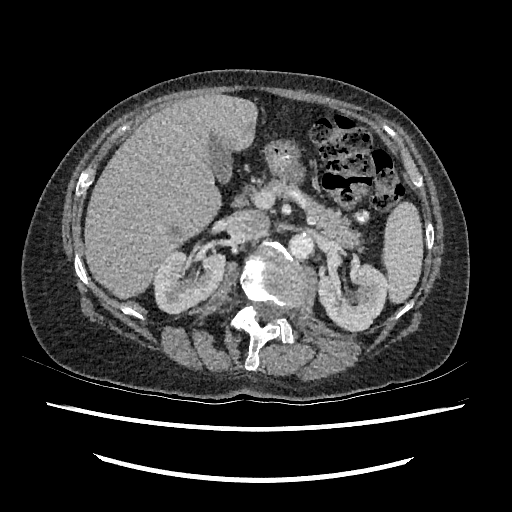 CT slice | Liver

focal_liver_lesion:
  - 173:226:182:235
liver:
  - 85:94:256:297
kidney:
  - 318:251:389:330
  - 154:252:224:313